MRI slice; Slice 20/31
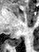
The posterior hippocampus appears at {"x1": 9, "y1": 37, "x2": 20, "y2": 46}.